Slice 114/155
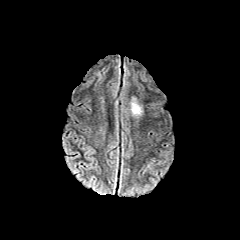
FLAIR magnetic resonance.
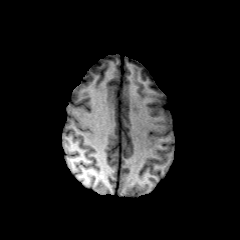
T1-weighted MRI of the same slice.
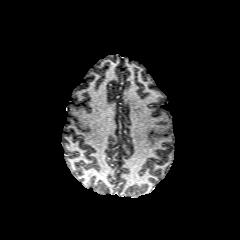
Post-contrast T1-weighted MRI.
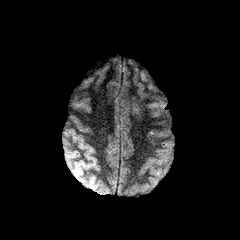
T2-weighted MRI.
edema:
  - 131,101,141,114